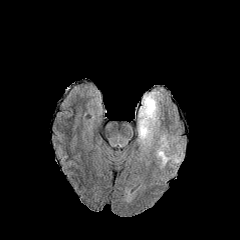
FLAIR MR.
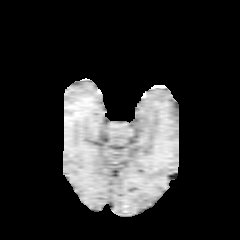
T1-weighted magnetic resonance of the same slice.
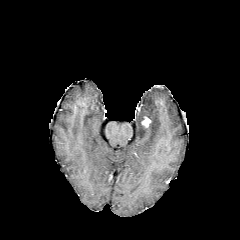
Post-contrast T1-weighted magnetic resonance.
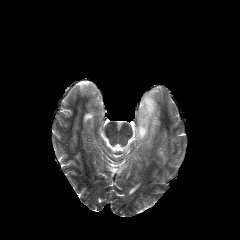
T2-weighted MRI.
240x240; Brain
non-enhancing_tumor_core:
  - bbox(138, 114, 146, 131)
edema:
  - bbox(137, 88, 164, 148)
  - bbox(155, 140, 172, 166)
enhancing_tumor:
  - bbox(141, 116, 151, 127)